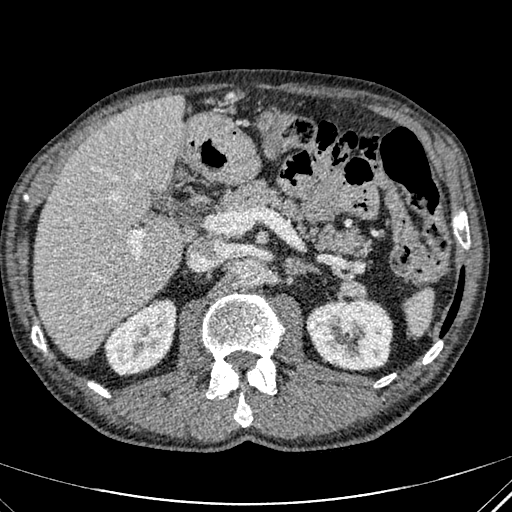 Image size 512x512. CT.

The liver is at 35,95,185,358. The focal liver lesion is at 161,97,172,106. 2 kidney regions are bounded by 308,301,391,369; 106,302,174,374.